FLAIR MRI.
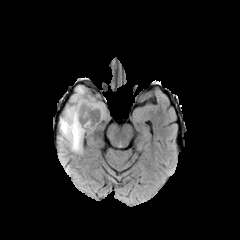
T1-weighted MRI.
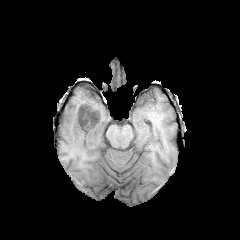
Post-contrast T1-weighted magnetic resonance.
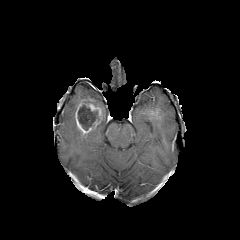
T2-weighted MRI.
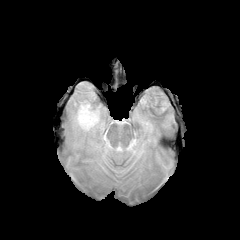
Head, Image size 240x240
The edema appears at box(60, 88, 105, 153). The enhancing tumor is at box(75, 104, 87, 133). The non-enhancing tumor core is bounded by box(77, 102, 102, 131).